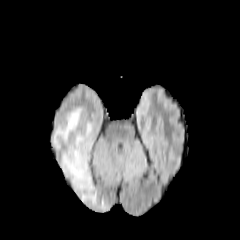
FLAIR MR.
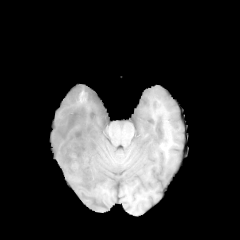
T1-weighted MR image of the same slice.
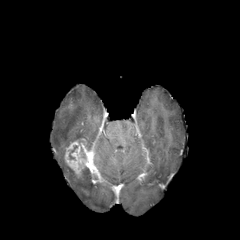
Post-contrast T1-weighted magnetic resonance.
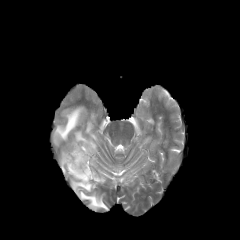
T2-weighted MR image.
240x240 px. Head.
{
  "enhancing_tumor": [
    "[x1=64, y1=138, x2=90, y2=175]"
  ],
  "edema": [
    "[x1=53, y1=106, x2=85, y2=149]",
    "[x1=60, y1=143, x2=106, y2=209]"
  ]
}